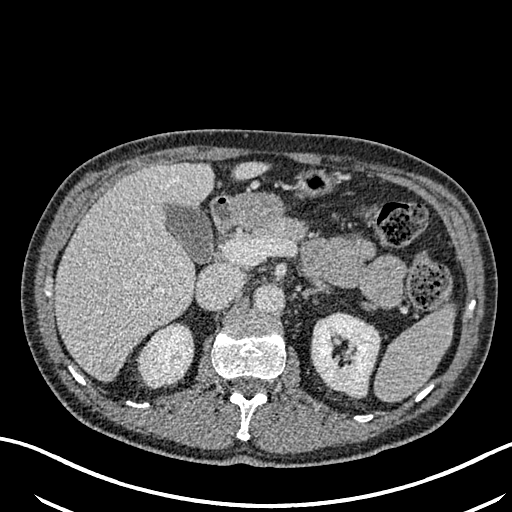 CT scan slice | Image size 512x512
2 kidney regions are located at left=312, top=314, right=379, bottom=392; left=140, top=326, right=192, bottom=383. 2 liver regions are located at left=232, top=162, right=265, bottom=179; left=56, top=163, right=212, bottom=380. The hepatic lesion is located at left=100, top=362, right=115, bottom=374.